CT slice; Liver 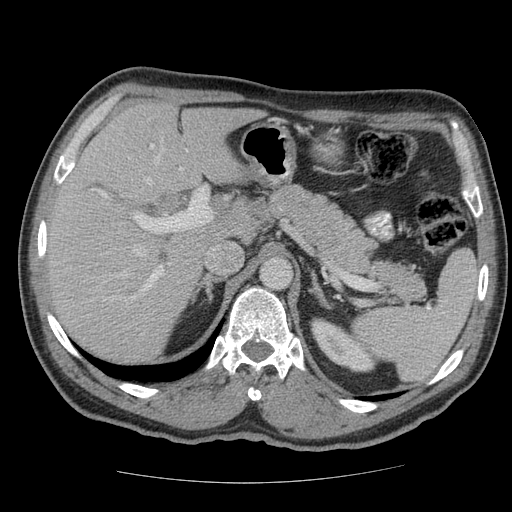 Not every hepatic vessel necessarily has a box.
Findings:
• hepatic vessel: {"x1": 142, "y1": 266, "x2": 162, "y2": 290}, {"x1": 131, "y1": 297, "x2": 134, "y2": 300}, {"x1": 140, "y1": 224, "x2": 146, "y2": 229}, {"x1": 150, "y1": 145, "x2": 152, "y2": 148}, {"x1": 95, "y1": 189, "x2": 104, "y2": 195}, {"x1": 134, "y1": 246, "x2": 146, "y2": 255}, {"x1": 180, "y1": 168, "x2": 182, "y2": 170}, {"x1": 135, "y1": 216, "x2": 136, "y2": 218}